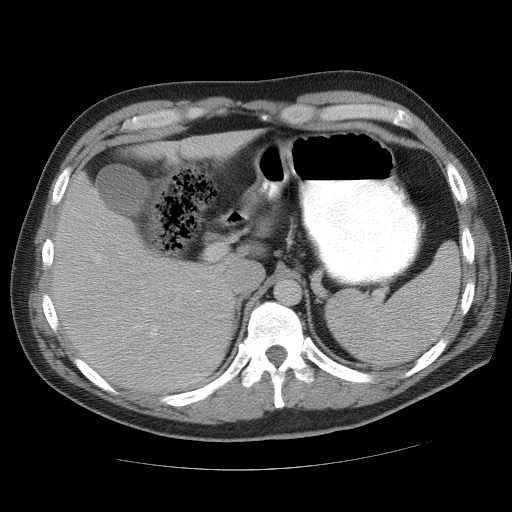
CT scan slice
Spleen: region(327, 244, 461, 366).